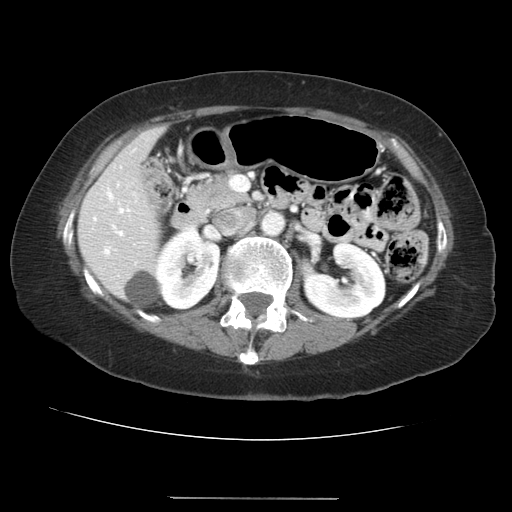
CT image
Colon tumor: bounding box [144, 157, 171, 206].